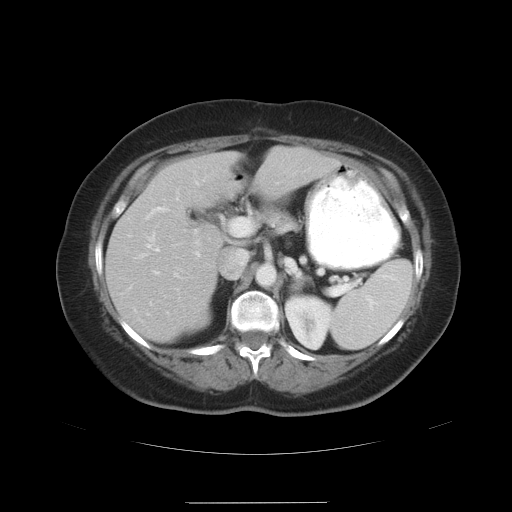 CT scan slice | Abdomen | Image size 512x512
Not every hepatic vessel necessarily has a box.
{
  "hepatic_vessel": [
    "231:230:234:234",
    "195:230:196:232",
    "136:253:147:258",
    "154:272:158:273",
    "251:224:252:231",
    "194:251:200:256",
    "134:309:136:311",
    "232:250:247:265",
    "195:241:198:244",
    "145:233:159:251",
    "145:206:168:219"
  ]
}